Slice 120 of 155. Brain.
FLAIR magnetic resonance.
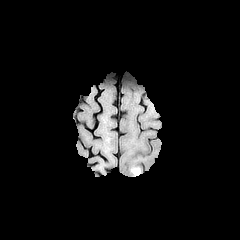
T1-weighted MR.
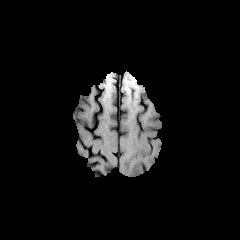
Post-contrast T1-weighted MR.
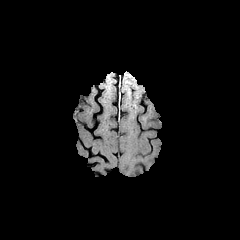
T2-weighted MRI.
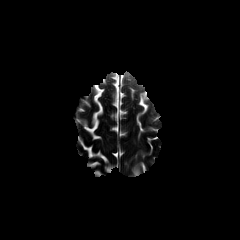
edema: left=132, top=168, right=140, bottom=175